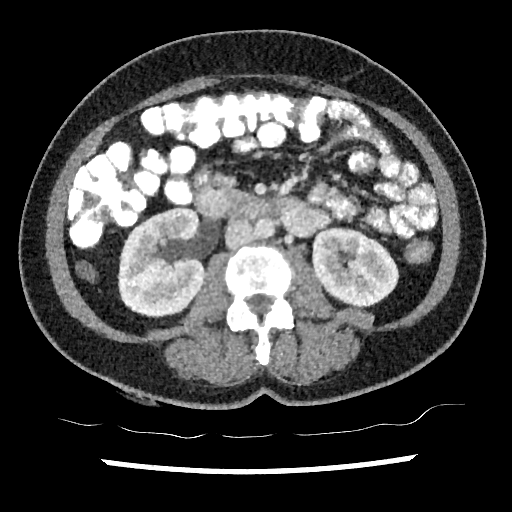
Abdomen. CT. {"kidney": ["313:229:397:305", "119:209:203:315"]}